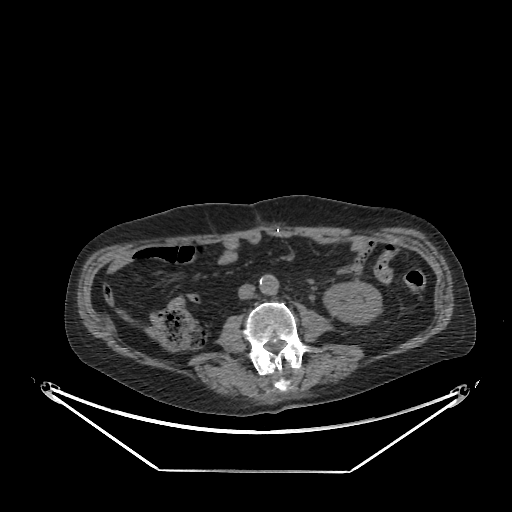

Abdomen, CT slice
- kidney: x1=323 y1=279 x2=382 y2=324